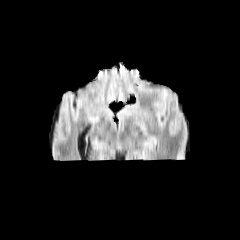
FLAIR MR image.
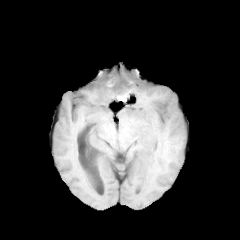
T1-weighted MRI of the same slice.
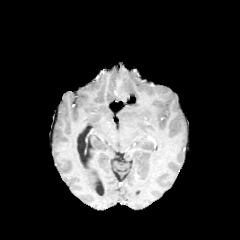
Post-contrast T1-weighted MRI.
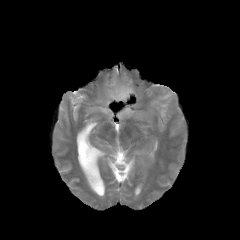
T2-weighted MRI of the same slice.
240x240 px | Head
The edema is at [120, 91, 129, 98].